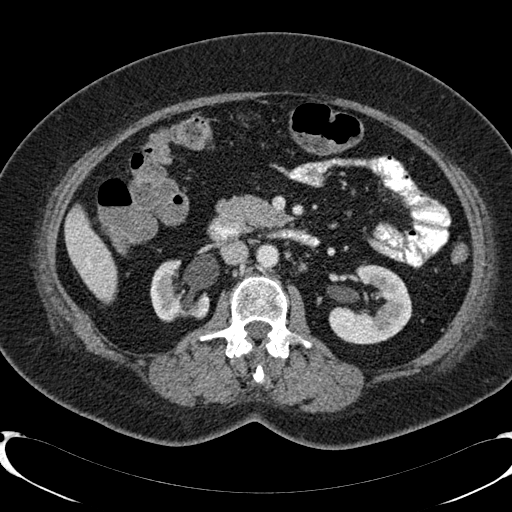

Computed tomography
The liver lies within x1=66 y1=213 x2=115 y2=302. 2 kidney regions appear at x1=151 y1=261 x2=208 y2=324, x1=329 y1=266 x2=410 y2=343. The focal liver lesion is located at x1=69 y1=206 x2=82 y2=214.